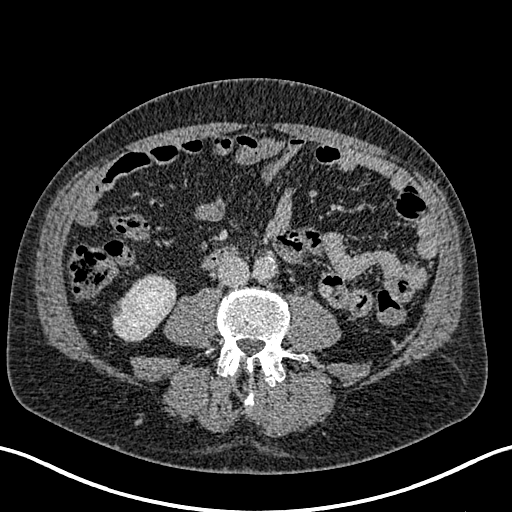 Abdomen | Computed tomography

The kidney is bounded by 110 277 173 340.